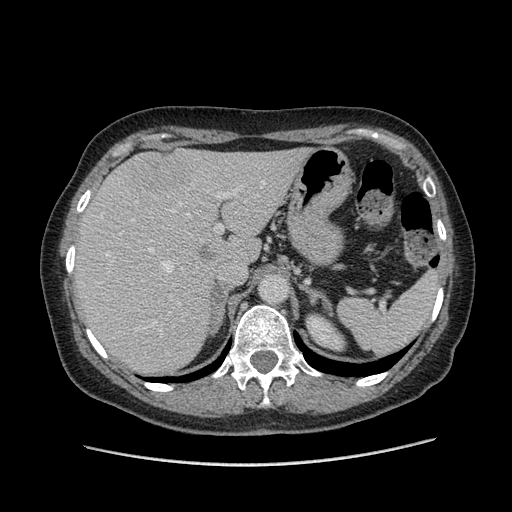

CT scan slice; 512x512 px
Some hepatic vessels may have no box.
7 hepatic vessel regions are bounded by (141, 279, 145, 281), (216, 187, 239, 199), (126, 278, 132, 283), (161, 261, 172, 272), (214, 225, 222, 233), (149, 248, 152, 251), (131, 219, 133, 221).